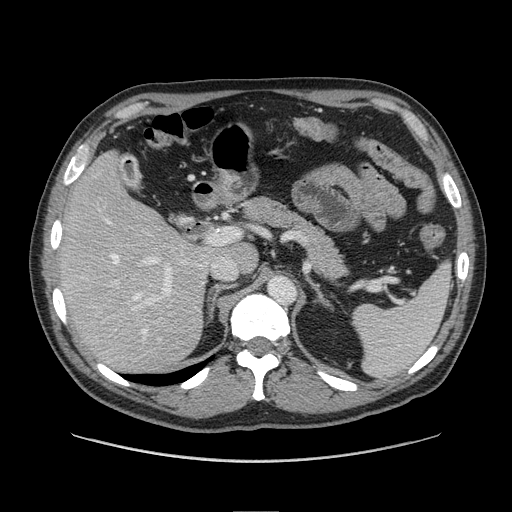 Computed tomography, Abdomen
{
  "pancreas": [
    "rect(236, 193, 355, 282)"
  ]
}